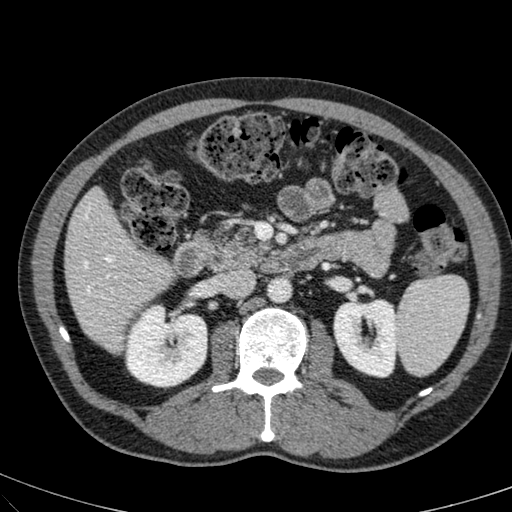
CT image

Liver = x1=65 y1=189 x2=170 y2=351.
Kidney = x1=334 y1=301 x2=396 y2=375, x1=127 y1=306 x2=206 y2=385.